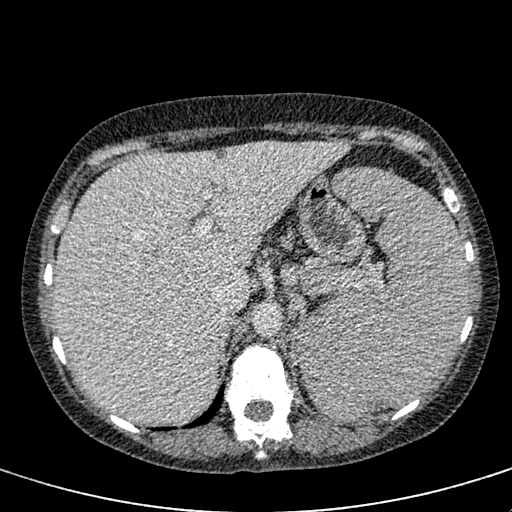 CT scan slice. Abdomen. liver:
  - 53,142,348,422